MRI; Field of view 36x47 mm; 36x47
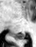
{
  "posterior_hippocampus": [
    "13 32 25 40"
  ]
}